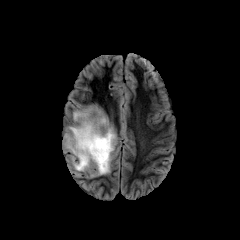
FLAIR MR image.
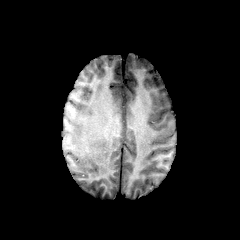
T1-weighted MR image.
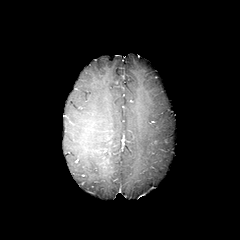
Post-contrast T1-weighted magnetic resonance.
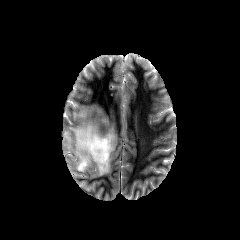
T2-weighted MR image.
240x240 px
{"edema": ["(66,112,116,175)"]}